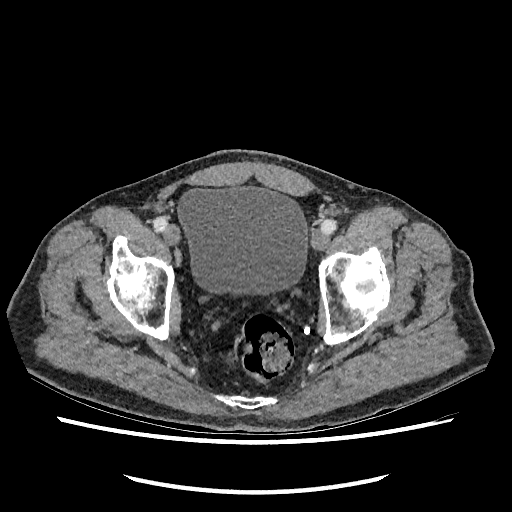 CT scan slice. 512x512.

Urinary bladder = l=177, t=185, r=307, b=294.